FLAIR MR.
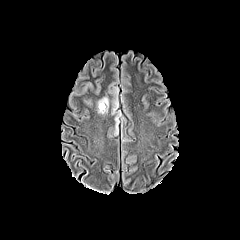
T1-weighted MR image.
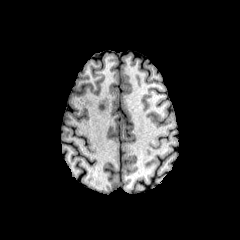
Post-contrast T1-weighted magnetic resonance.
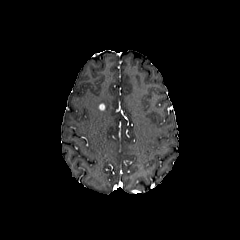
T2-weighted MRI.
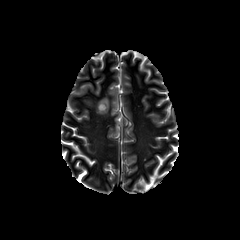
Brain
{
  "edema": [
    "rect(98, 98, 108, 114)"
  ]
}